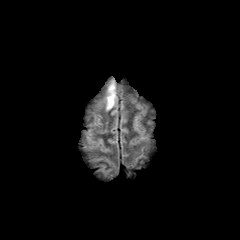
FLAIR magnetic resonance.
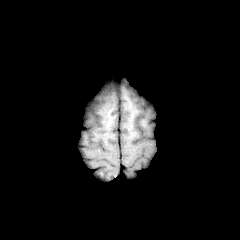
Same slice, T1-weighted MRI.
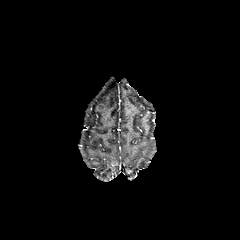
Same slice, post-contrast T1-weighted MRI.
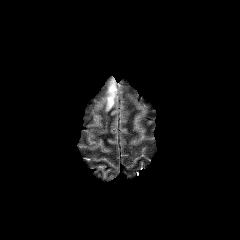
T2-weighted MR.
Brain
{
  "edema": [
    "<box>105,80,117,109</box>"
  ]
}